Slice 124 of 155. Brain. 240x240 px.
FLAIR MRI.
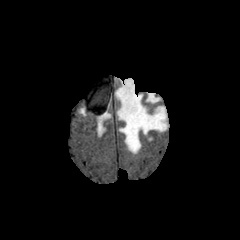
T1-weighted MRI.
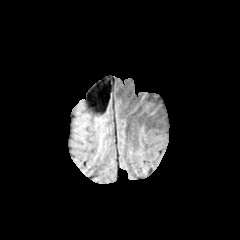
Post-contrast T1-weighted MR.
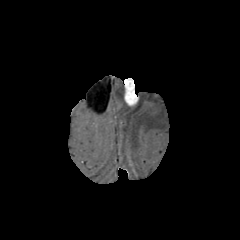
T2-weighted magnetic resonance.
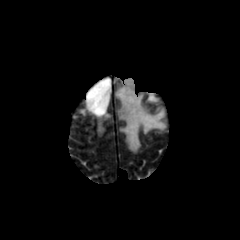
The enhancing tumor lies within x1=124 y1=79 x2=137 y2=105. 2 edema regions are bounded by x1=115 y1=82 x2=167 y2=153, x1=146 y1=94 x2=160 y2=103.